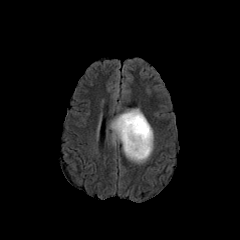
FLAIR MR.
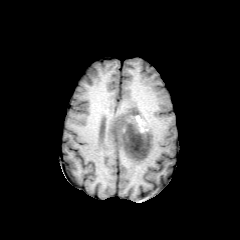
T1-weighted MR.
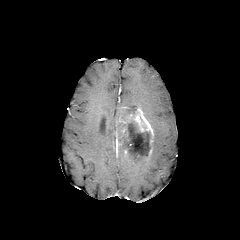
Post-contrast T1-weighted MRI.
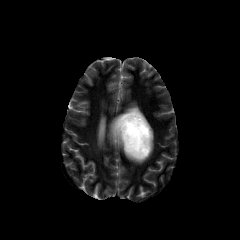
T2-weighted MRI of the same slice.
240x240 px
2 enhancing tumor regions are located at box(116, 127, 121, 147); box(116, 108, 153, 138). 2 edema regions are bounded by box(136, 129, 154, 164); box(109, 106, 121, 149). 2 non-enhancing tumor core regions are bounded by box(117, 121, 151, 162); box(122, 107, 136, 119).